FLAIR magnetic resonance.
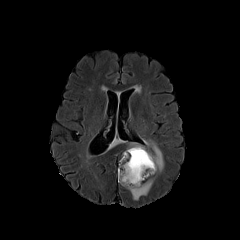
T1-weighted MR image.
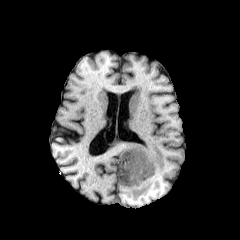
Post-contrast T1-weighted magnetic resonance.
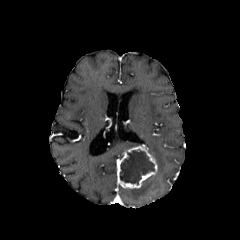
T2-weighted MR image.
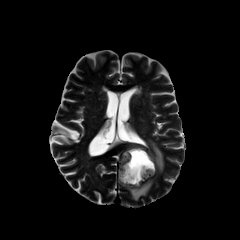
Image size 240x240.
Non-enhancing tumor core = [119, 150, 155, 185].
Enhancing tumor = [117, 144, 157, 189].
Edema = [144, 140, 163, 172], [130, 178, 154, 200].